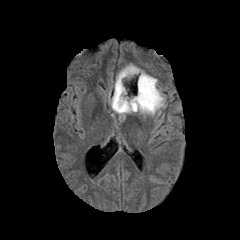
FLAIR MR.
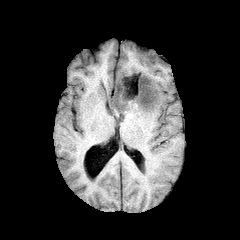
T1-weighted MR image of the same slice.
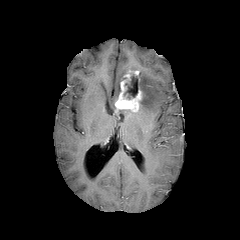
Same slice, post-contrast T1-weighted MRI.
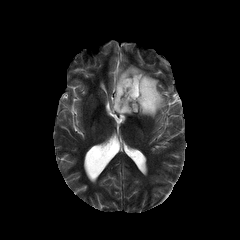
Same slice, T2-weighted MRI.
Head.
Non-enhancing tumor core: box=[114, 82, 120, 101]; box=[124, 73, 153, 107].
Enhancing tumor: box=[114, 74, 142, 111].
Edema: box=[108, 63, 166, 121].